Slice index 89. Abdomen. CT slice.

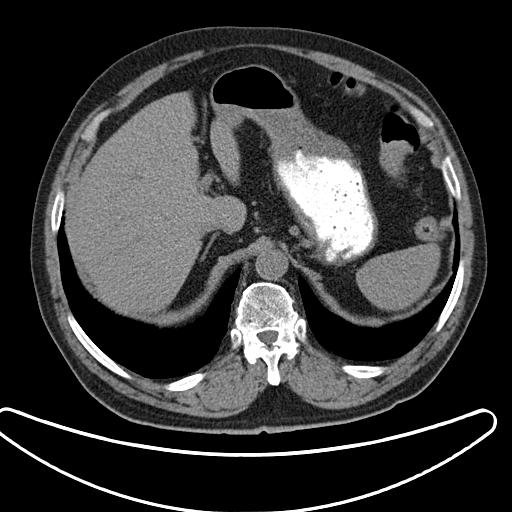

Annotated regions:
* spleen: [358, 244, 438, 308]